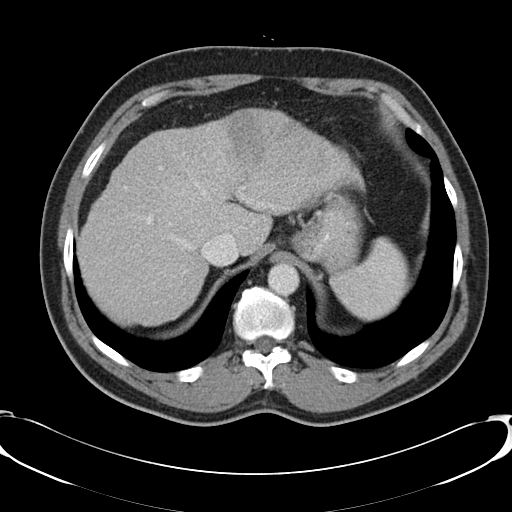 Abdomen; CT scan slice; 512x512
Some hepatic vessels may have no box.
Hepatic vessel — left=156, top=209, right=159, bottom=211; left=214, top=153, right=221, bottom=155; left=181, top=205, right=182, bottom=206; left=181, top=191, right=183, bottom=194; left=211, top=188, right=223, bottom=197; left=222, top=224, right=227, bottom=228; left=159, top=166, right=161, bottom=169; left=176, top=238, right=193, bottom=249; left=194, top=181, right=210, bottom=200; left=170, top=234, right=173, bottom=238; left=216, top=160, right=224, bottom=170; left=138, top=215, right=152, bottom=223; left=240, top=186, right=243, bottom=189.